CT scan slice; Slice 348/624

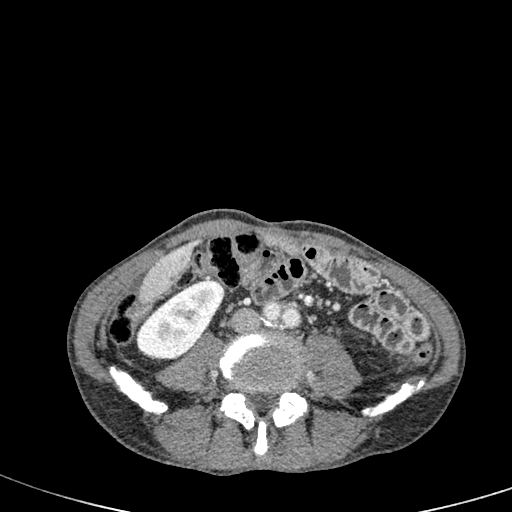 Kidney at (left=137, top=280, right=223, bottom=358).
Liver at (left=141, top=239, right=201, bottom=300).